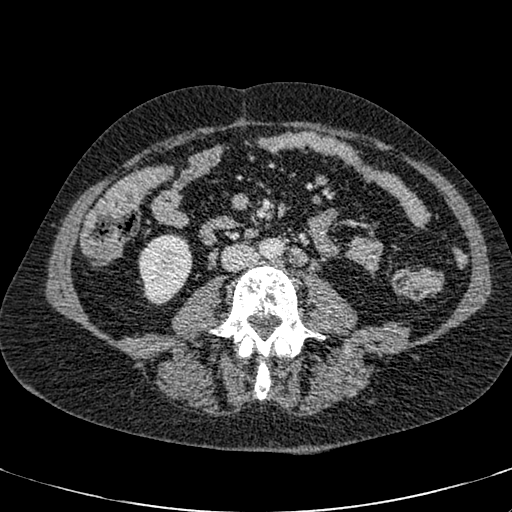

512x512; CT
Segmented structures:
- kidney: l=139, t=235, r=191, b=303